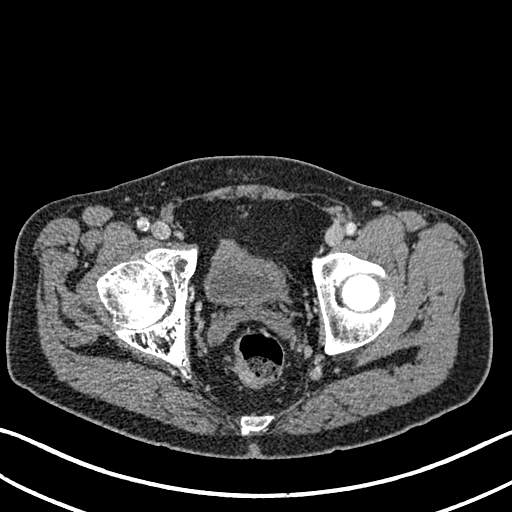
CT scan slice | Pelvis
• urinary bladder: rect(204, 240, 285, 306)